Image width 240 mm
FLAIR MR image.
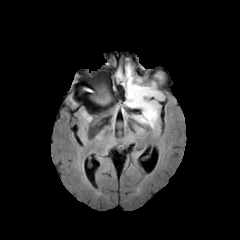
T1-weighted MR image.
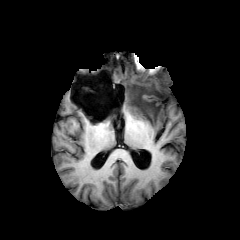
Post-contrast T1-weighted MR image.
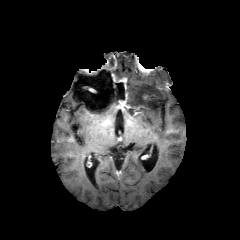
T2-weighted magnetic resonance.
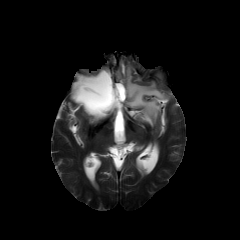
* edema: region(128, 100, 140, 112); region(124, 64, 165, 128); region(115, 69, 122, 81)
* non-enhancing tumor core: region(126, 80, 146, 118); region(94, 88, 111, 103)